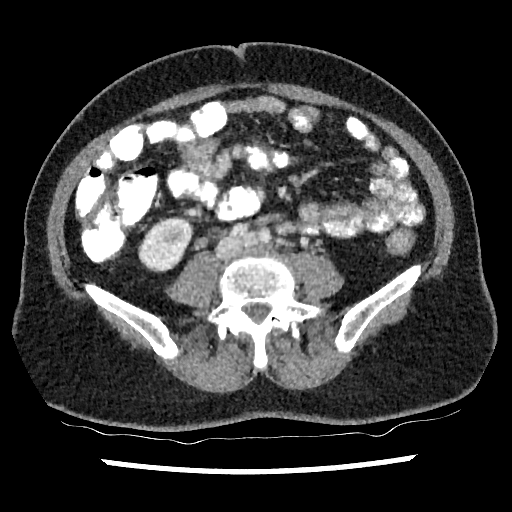

Abdomen. CT image.

Kidney — box(140, 219, 190, 269).